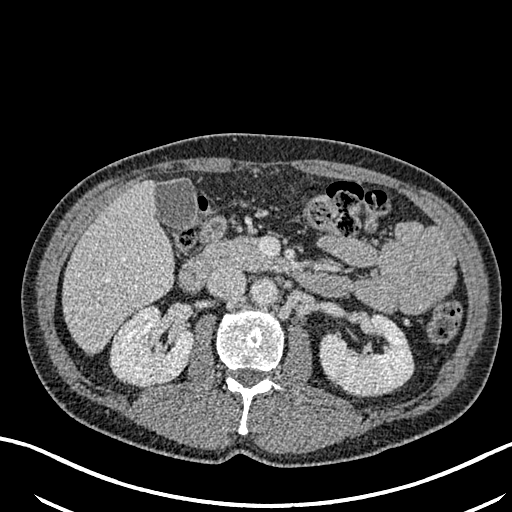

Computed tomography
* liver: region(64, 180, 173, 352)
* kidney: region(320, 314, 412, 394); region(111, 308, 192, 384)